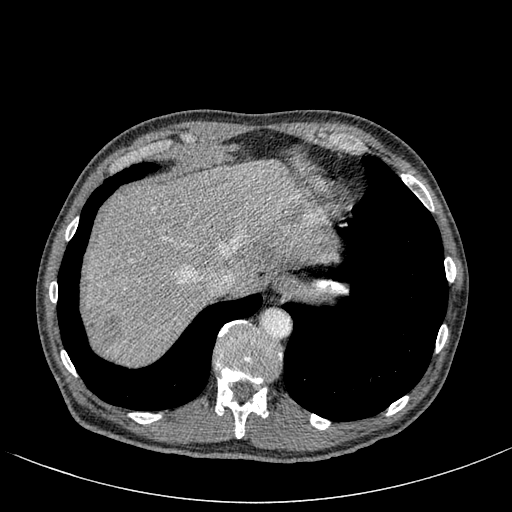

CT scan slice
• liver lesion: 84, 306, 123, 349; 258, 249, 266, 256; 282, 198, 313, 224; 105, 268, 117, 280
• liver: 84, 160, 339, 363